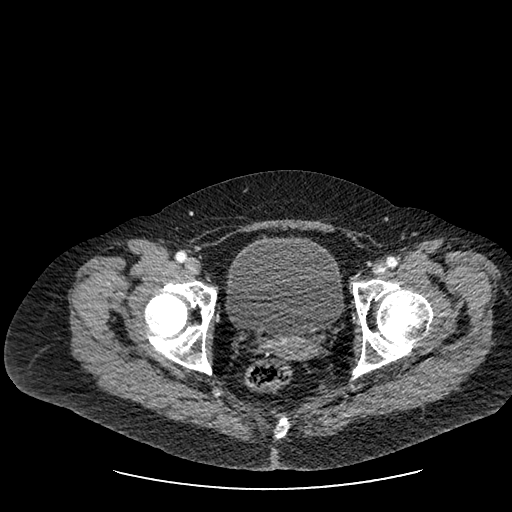 CT scan slice
Urinary bladder: bounding box 225,236,342,337.